FLAIR MRI.
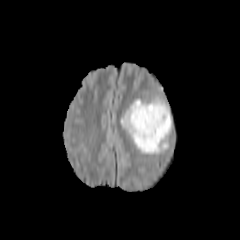
T1-weighted MR image.
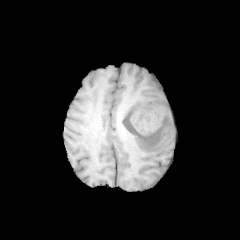
Post-contrast T1-weighted magnetic resonance.
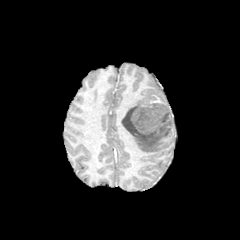
T2-weighted MRI.
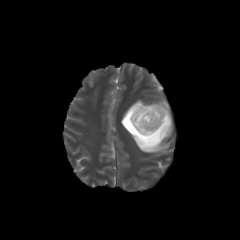
Head
{
  "non-enhancing_tumor_core": [
    "region(122, 102, 171, 139)"
  ],
  "edema": [
    "region(120, 98, 169, 154)",
    "region(155, 100, 171, 116)"
  ]
}